512x512. CT slice. Liver.

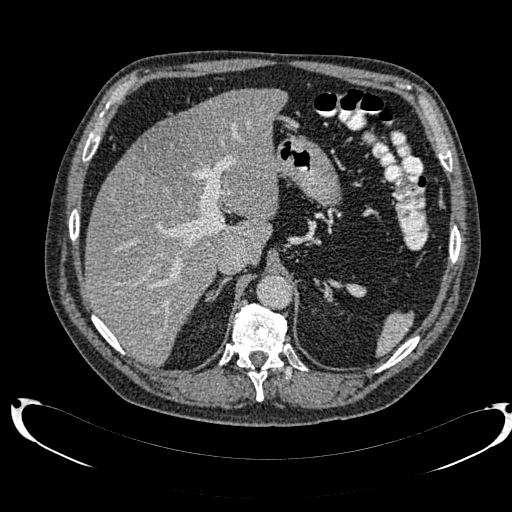

The liver is bounded by bbox=[85, 88, 288, 366]. The liver lesion is at bbox=[134, 117, 217, 189].